MR; Medial temporal lobe; 38x43 px

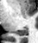
posterior hippocampus: 16:28:26:35